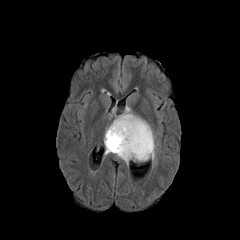
FLAIR MRI.
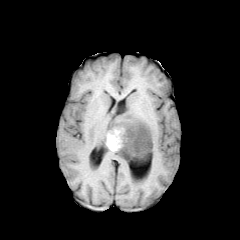
T1-weighted MRI.
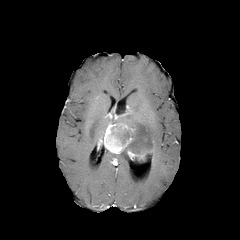
Post-contrast T1-weighted MR.
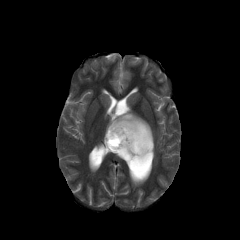
Same slice, T2-weighted MR image.
Image size 240x240
Segmented structures:
* edema: (left=108, top=100, right=157, bottom=165), (left=115, top=154, right=128, bottom=167)
* enhancing tumor: (left=127, top=149, right=152, bottom=159), (left=104, top=117, right=137, bottom=153)
* non-enhancing tumor core: (left=132, top=152, right=152, bottom=162), (left=117, top=122, right=152, bottom=161)